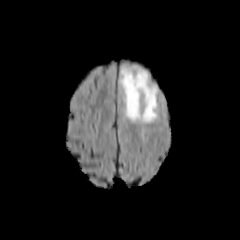
FLAIR MR image.
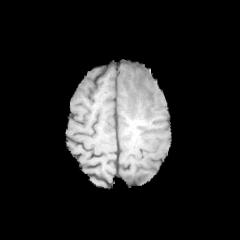
T1-weighted magnetic resonance of the same slice.
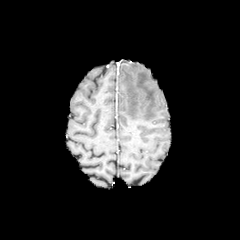
Post-contrast T1-weighted MR image of the same slice.
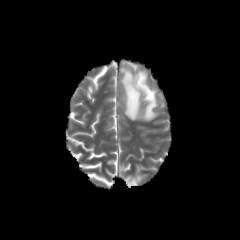
T2-weighted magnetic resonance of the same slice.
240x240. Brain.
Edema at 119:65:158:121.